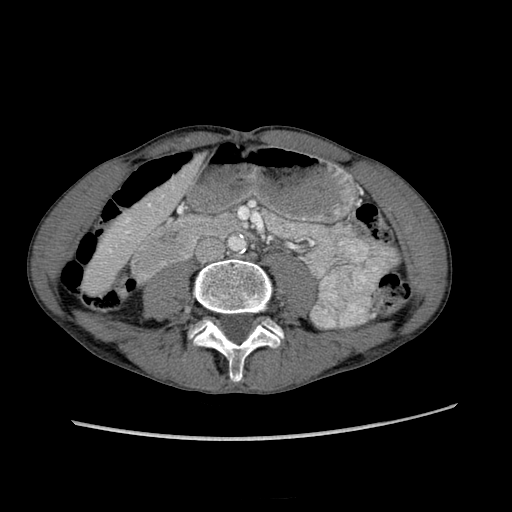

CT image. liver: {"x1": 85, "y1": 154, "x2": 202, "y2": 294}